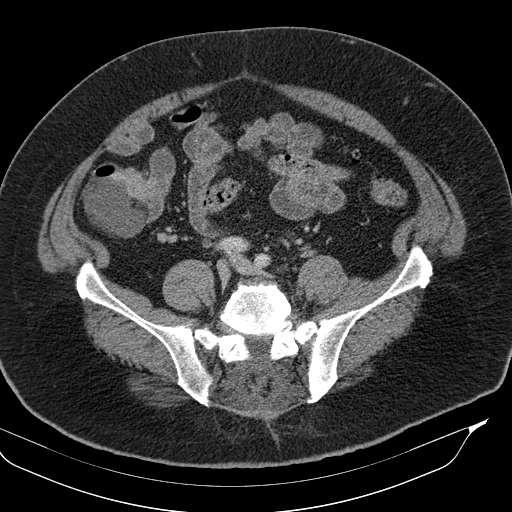
CT
Colon tumor: (112,168,167,208).